Brain, Slice 89 of 155
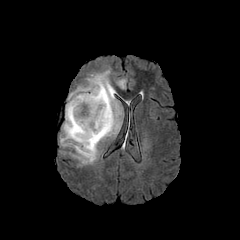
FLAIR MR image.
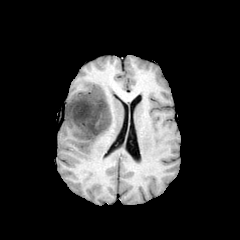
T1-weighted MR.
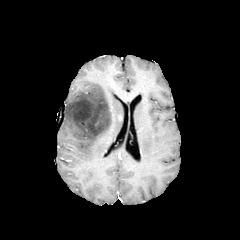
Post-contrast T1-weighted MR image.
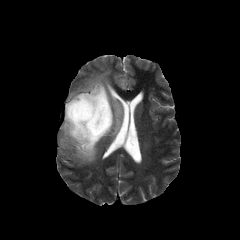
Same slice, T2-weighted MRI.
The edema is at box(60, 70, 123, 164). 2 non-enhancing tumor core regions are located at box(68, 86, 120, 141); box(94, 76, 109, 86).